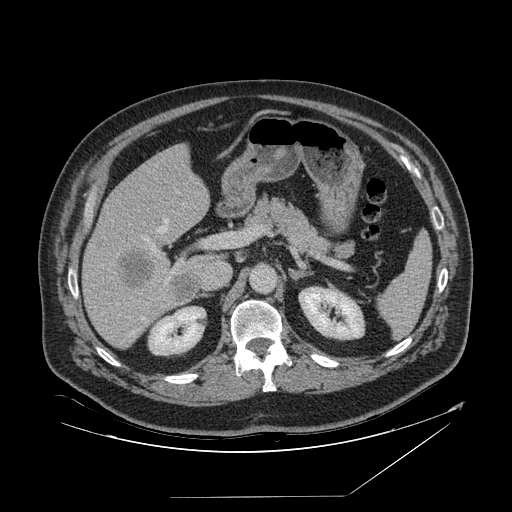 CT image
The spleen is located at x1=378, y1=235, x2=431, y2=339.